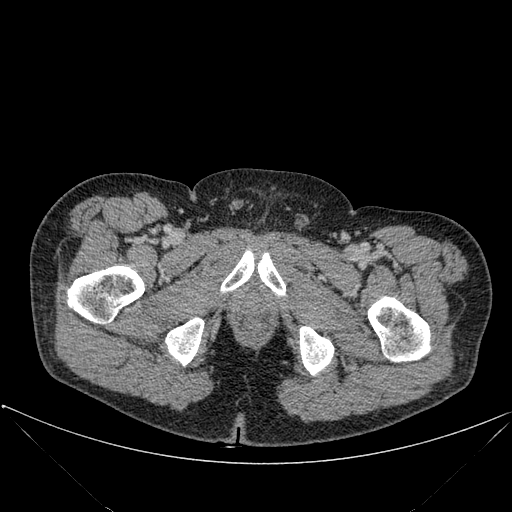

Image size 512x512, CT
bone:
  - {"x1": 67, "y1": 266, "x2": 144, "y2": 323}
  - {"x1": 300, "y1": 326, "x2": 333, "y2": 375}
  - {"x1": 221, "y1": 250, "x2": 285, "y2": 295}
  - {"x1": 165, "y1": 318, "x2": 204, "y2": 365}
  - {"x1": 368, "y1": 296, "x2": 430, "y2": 361}